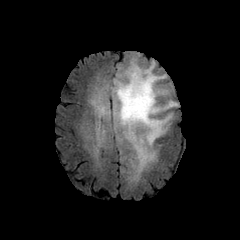
FLAIR MRI.
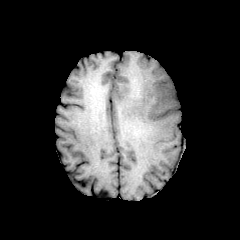
T1-weighted magnetic resonance.
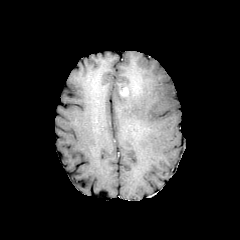
Post-contrast T1-weighted MR image.
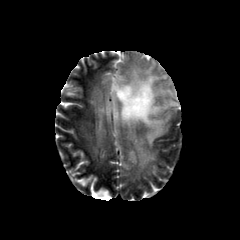
T2-weighted MR image.
Head
non-enhancing_tumor_core:
  - 120:64:147:95
  - 124:121:148:140
edema:
  - 94:58:177:170